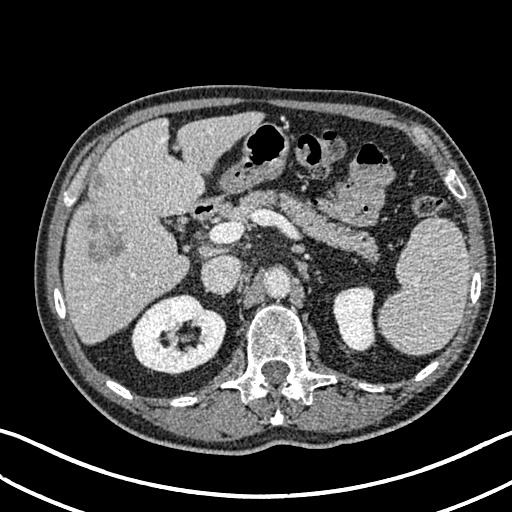 512x512 px | CT image
2 hepatic lesion regions are bounded by [92,173,104,188], [89,212,125,259]. The liver appears at [65,112,262,342]. 2 kidney regions appear at [334,288,373,349], [132,295,225,372].